CT scan slice | Slice 371/756
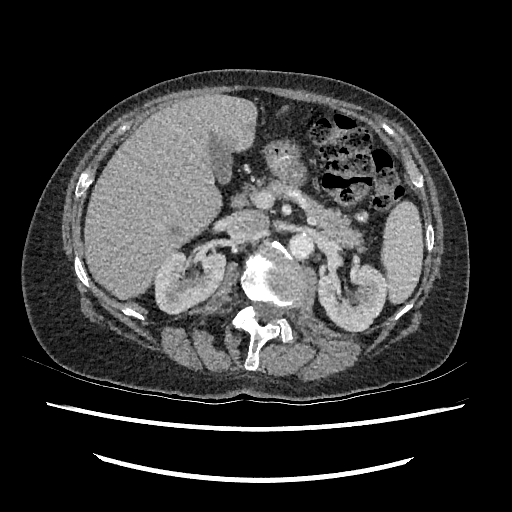
kidney:
  - region(318, 251, 386, 331)
  - region(155, 252, 225, 313)
liver:
  - region(277, 106, 288, 114)
  - region(85, 94, 256, 298)
focal_liver_lesion:
  - region(173, 227, 181, 236)